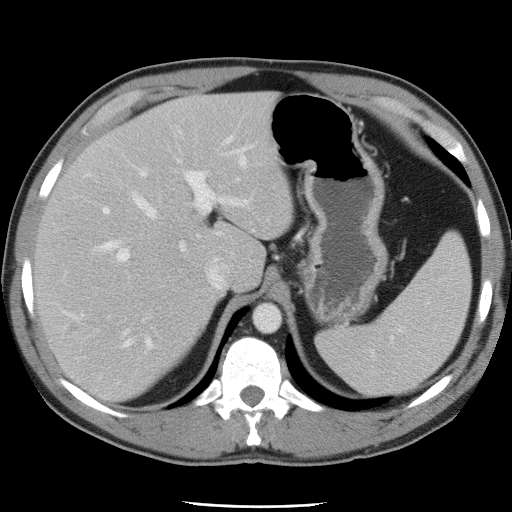 CT; Abdomen; 512x512
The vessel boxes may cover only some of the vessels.
Hepatic vessel — left=103, top=206, right=109, bottom=214; left=184, top=172, right=249, bottom=212; left=141, top=170, right=145, bottom=175; left=94, top=240, right=129, bottom=261; left=131, top=191, right=157, bottom=218; left=225, top=139, right=229, bottom=142; left=207, top=257, right=227, bottom=288; left=123, top=338, right=133, bottom=346; left=66, top=312, right=82, bottom=319; left=124, top=330, right=128, bottom=335; left=180, top=243, right=185, bottom=250; left=235, top=149, right=244, bottom=164; left=145, top=337, right=150, bottom=345.